Slice index 53, CT scan slice
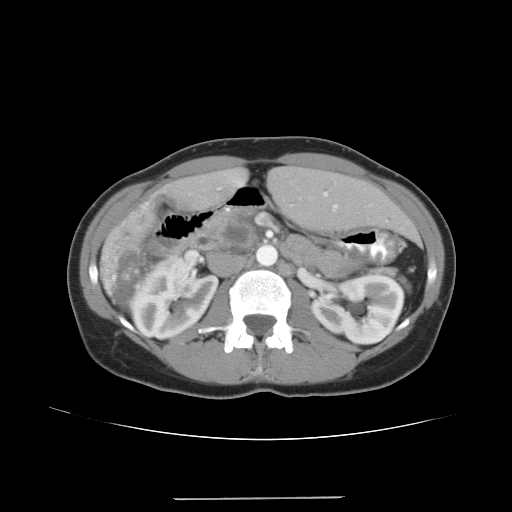 The pancreatic tumor is at (x1=222, y1=222, x2=255, y2=249). 2 pancreas regions are bounded by (x1=279, y1=222, x2=411, y2=293), (x1=208, y1=205, x2=261, y2=251).